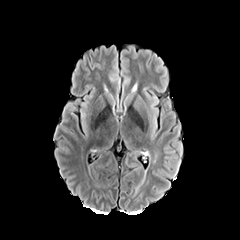
FLAIR MR.
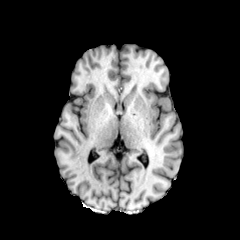
Same slice, T1-weighted MRI.
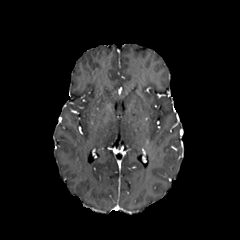
Same slice, post-contrast T1-weighted MRI.
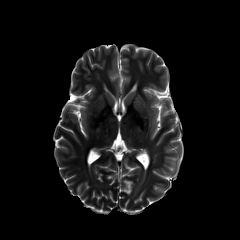
T2-weighted MR image.
<segmentation>
  <edema>bbox=[151, 107, 157, 132]</edema>
</segmentation>